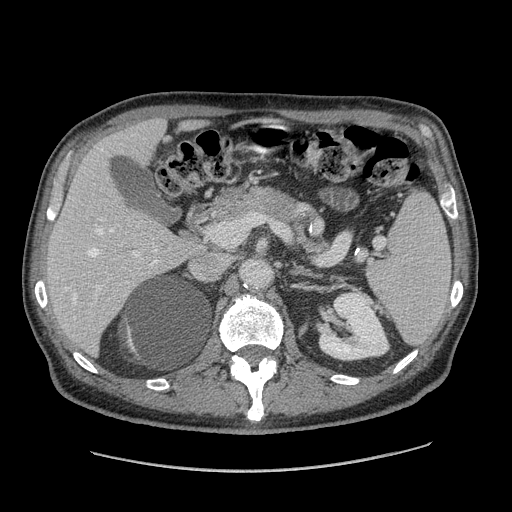

CT
{"pancreas": ["x1=216, y1=189, x2=276, y2=220", "x1=281, y1=206, x2=326, y2=251"], "pancreatic_tumor": ["x1=260, y1=191, x2=295, y2=220"]}